Slice index 87 | Field of view 240 mm wide, 1.00 mm slice spacing | 240x240
FLAIR MR image.
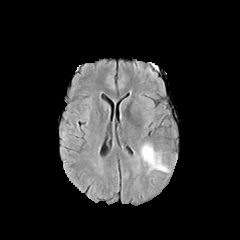
T1-weighted magnetic resonance.
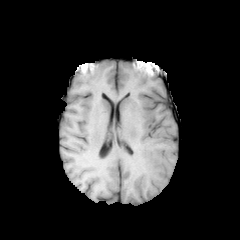
Post-contrast T1-weighted MR.
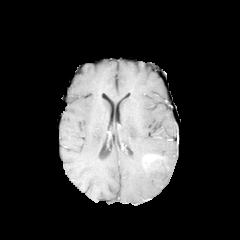
T2-weighted MRI.
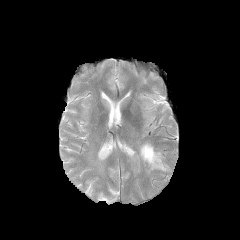
Edema — region(131, 141, 161, 163); region(153, 162, 170, 173).
Enhancing tumor — region(143, 152, 163, 169).